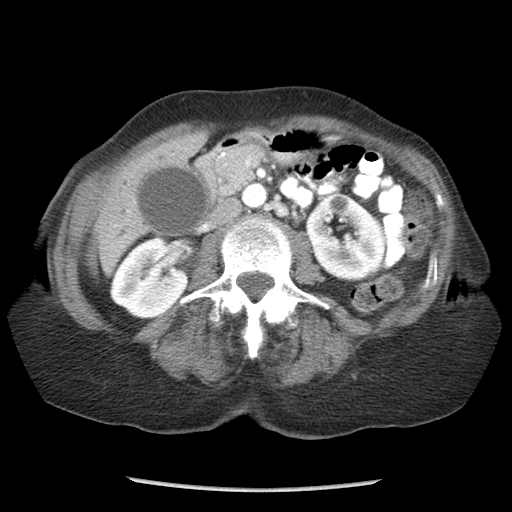
Abdomen; CT
Pancreas: bbox(214, 144, 259, 195).